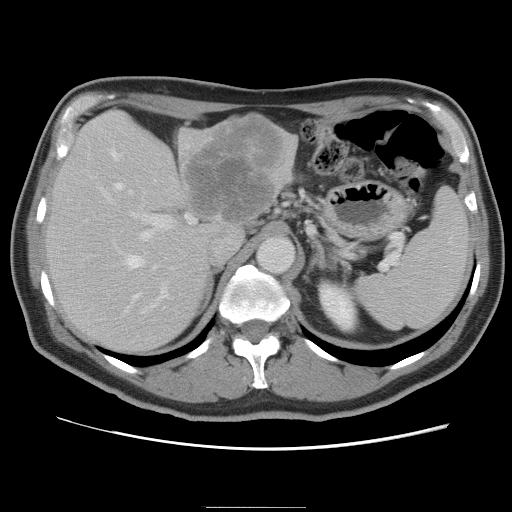

Image size 512x512. CT image.
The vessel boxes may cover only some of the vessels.
The liver tumor is at (185,119,281,225). 13 hepatic vessel regions appear at (111,150,121,157), (130,211,135,215), (185,213,195,222), (141,286,167,312), (132,294,137,300), (125,255,143,267), (141,230,150,238), (101,188,110,200), (126,306,128,309), (142,214,172,226), (129,190,131,192), (115,183,122,188), (153,265,155,268).